Field of view 357x357 mm; Slice index 43; Computed tomography
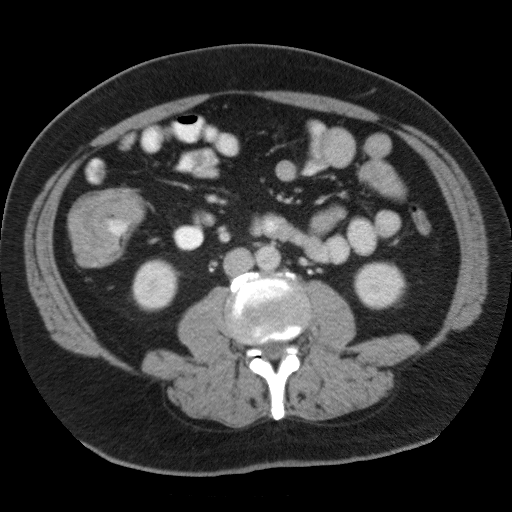 The colon tumor is located at x1=70 y1=189 x2=143 y2=266.